CT image. Abdomen.

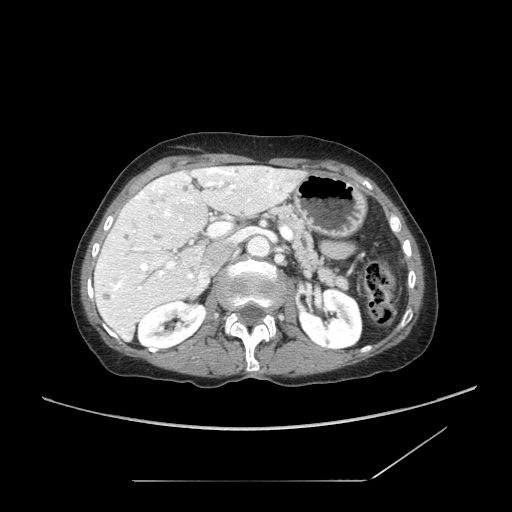 <segmentation>
  <pancreas>[272,206,348,288]</pancreas>
</segmentation>